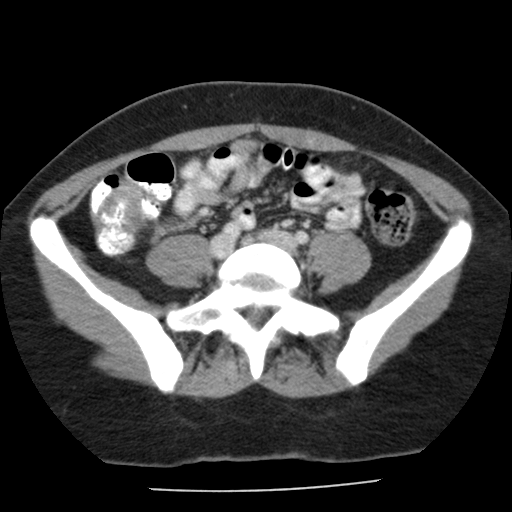 Image size 512x512, CT scan slice

{
  "colon_tumor": [
    "x1=98, y1=186, x2=142, y2=231"
  ]
}